Computed tomography | Image size 512x512 | Lung | Slice index 90 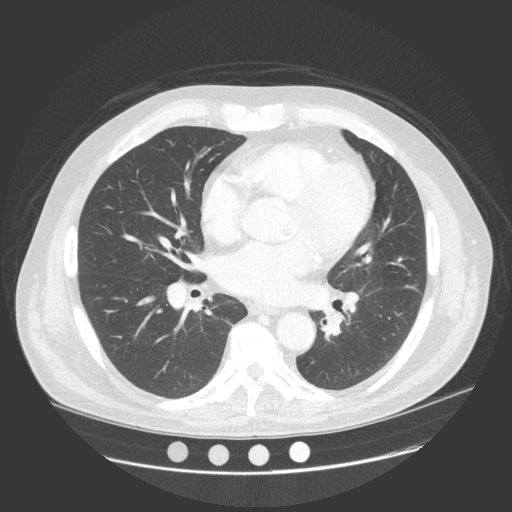
The lung tumor is at (405,285,417,291).